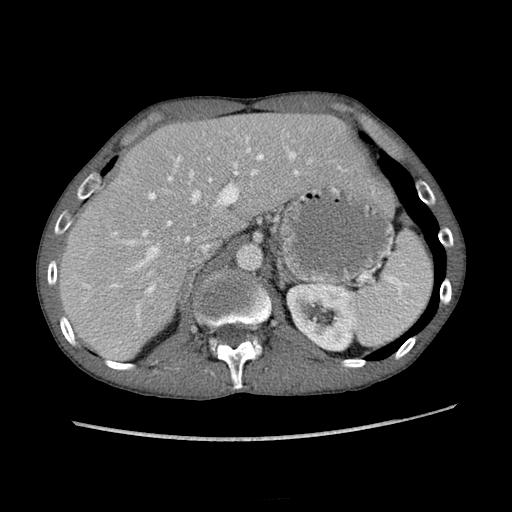
Abdomen, CT slice
kidney:
  - bbox(288, 284, 357, 349)
liver:
  - bbox(57, 112, 370, 358)